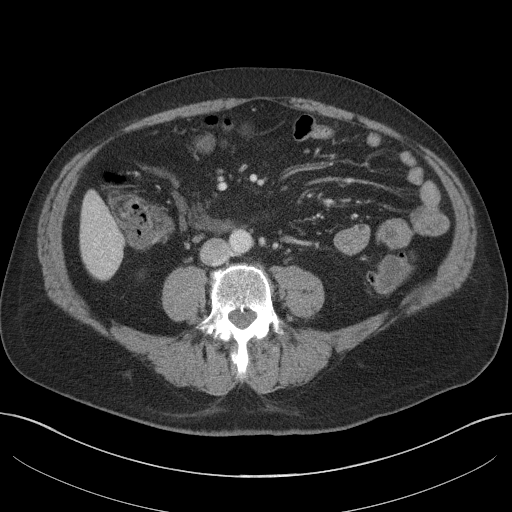
Computed tomography.

- liver: left=80, top=193, right=123, bottom=278